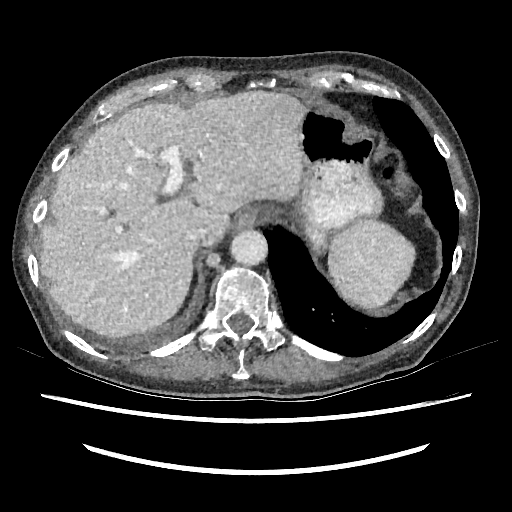

CT. Liver.
The liver is bounded by region(40, 91, 302, 336).